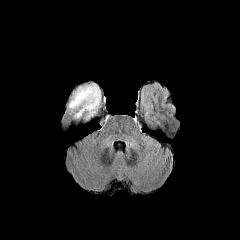
FLAIR MRI.
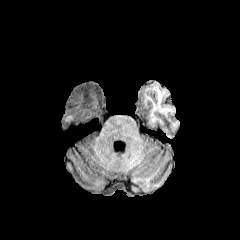
T1-weighted MR.
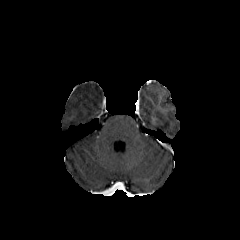
Post-contrast T1-weighted MR image of the same slice.
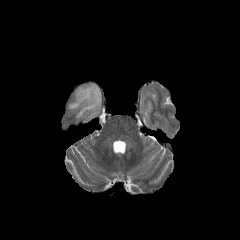
T2-weighted MR image of the same slice.
Brain
• edema: 69, 84, 100, 117